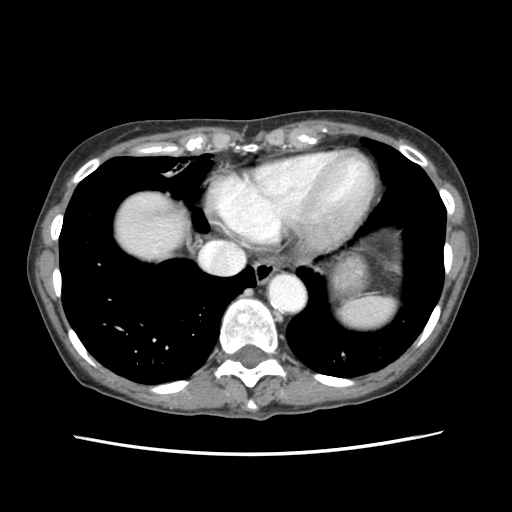
512x512 | CT image

The spleen is located at (336,296,399,332).